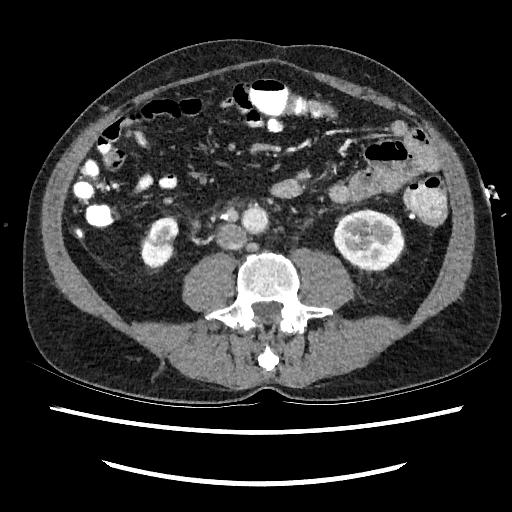 Abdomen | CT

3 kidney regions are located at 335, 210, 403, 269; 149, 218, 177, 241; 142, 241, 171, 266.